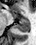
Medial temporal lobe, MRI slice, Image size 36x45
Annotated regions:
• anterior hippocampus: l=13, t=13, r=16, b=17; l=21, t=18, r=27, b=19
• posterior hippocampus: l=14, t=20, r=28, b=31